FLAIR MR image.
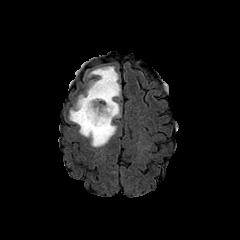
T1-weighted MRI.
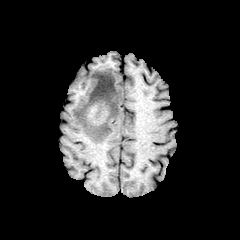
Post-contrast T1-weighted MR image.
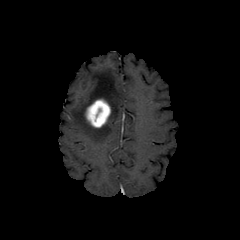
T2-weighted MR.
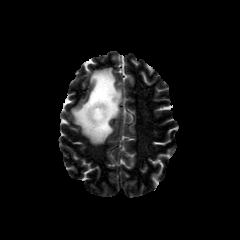
Head.
The edema is at [69,66,122,147]. The enhancing tumor is at [85,98,111,128].